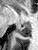
Medial temporal lobe, Image size 38x50, MRI slice
{
  "posterior_hippocampus": [
    "(15,22,30,37)"
  ]
}